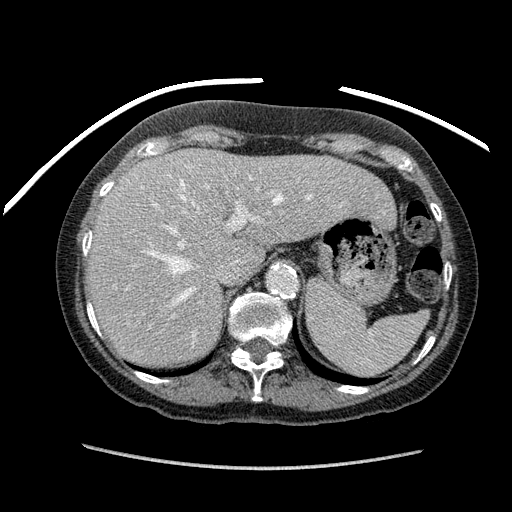
512x512 | CT slice

liver:
  - l=89, t=149, r=394, b=366